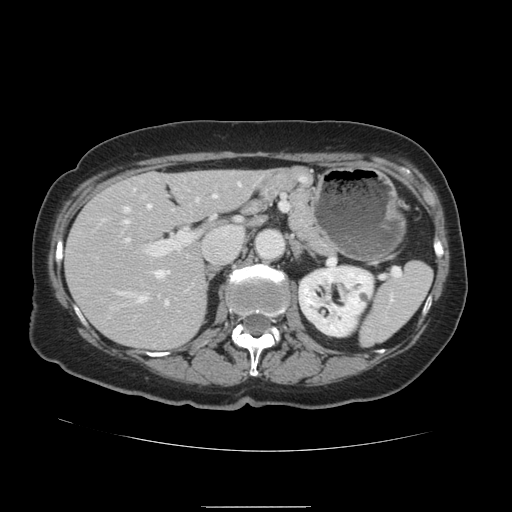

CT image
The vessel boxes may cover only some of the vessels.
Findings:
* hepatic vessel: [123,238,128,242], [122,207,127,211], [237,183,239,185], [122,220,127,223], [212,195,215,197], [148,243,157,256], [164,301,167,305], [196,198,198,200], [135,295,144,302], [154,270,168,277], [147,204,150,207]